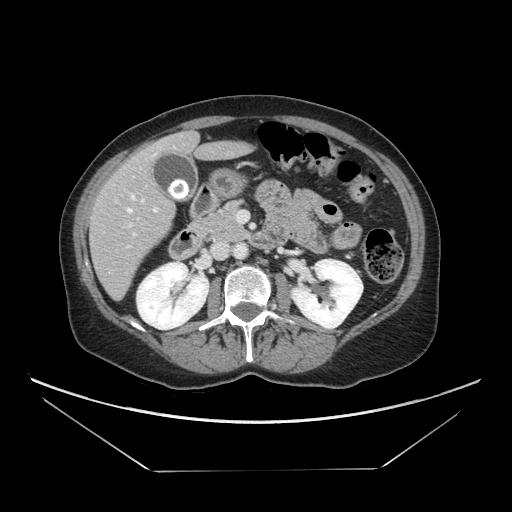
CT scan slice
Findings:
- pancreas: (191, 201, 247, 242)